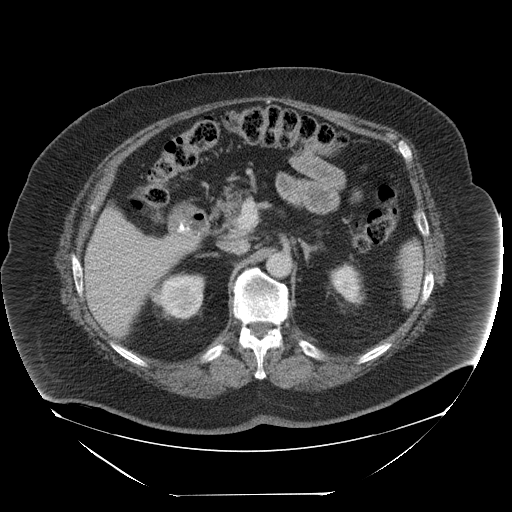 Abdomen; Computed tomography; Image size 512x512

Spleen at left=398, top=241, right=422, bottom=306.